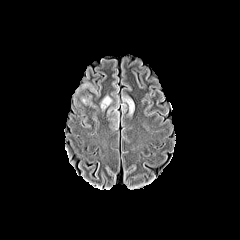
FLAIR MRI.
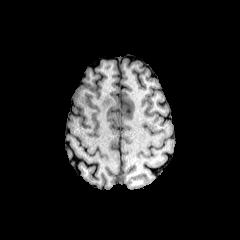
T1-weighted magnetic resonance of the same slice.
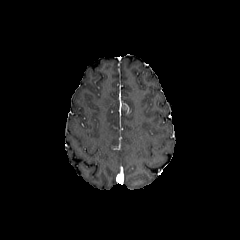
Post-contrast T1-weighted MRI.
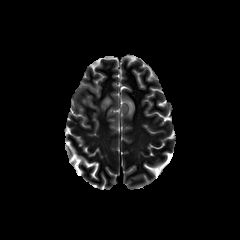
T2-weighted MRI.
Head
edema:
  - (123,97,135,116)
  - (100,96,111,110)
enhancing_tumor:
  - (121,104,129,113)